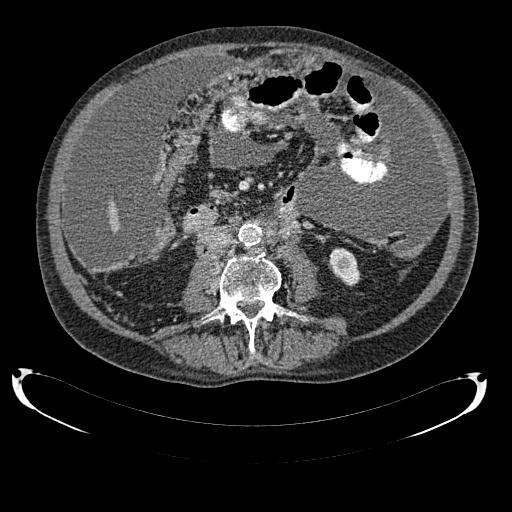 CT slice
<segmentation>
  <kidney>(x1=330, y1=249, x2=359, y2=284)</kidney>
  <liver>(x1=108, y1=203, x2=118, y2=231)</liver>
</segmentation>